FLAIR MR.
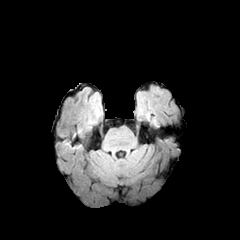
T1-weighted MRI.
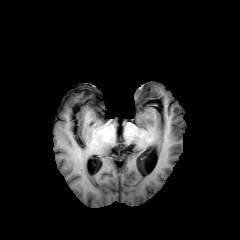
Post-contrast T1-weighted MR image.
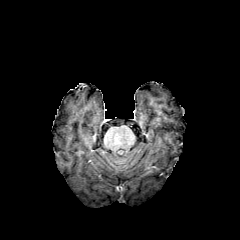
T2-weighted magnetic resonance.
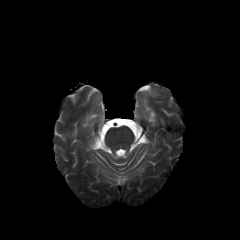
Head; Image size 240x240
{"edema": ["<box>145,108,152,120</box>"]}